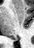 34x48 px | Medial temporal lobe | MR
<segmentation>
  <posterior_hippocampus>bbox(12, 38, 16, 39)</posterior_hippocampus>
</segmentation>